CT slice; Slice 69 of 986; Field of view 432 mm wide, 0.70 mm slice spacing
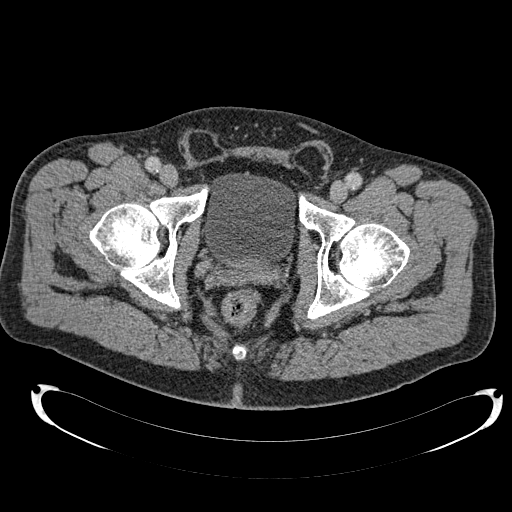
urinary_bladder:
  - x1=203, y1=172, x2=295, y2=269